FLAIR magnetic resonance.
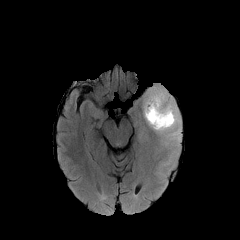
T1-weighted MRI.
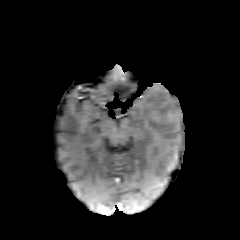
Post-contrast T1-weighted MR image.
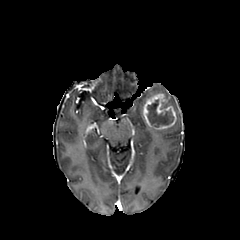
T2-weighted magnetic resonance.
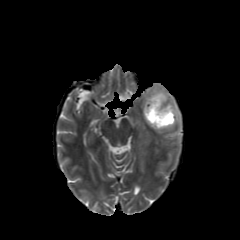
Head
Enhancing tumor — bbox=[143, 93, 176, 129].
Edema — bbox=[141, 84, 182, 168].
Non-enhancing tumor core — bbox=[148, 100, 173, 127].